512x512. CT slice.

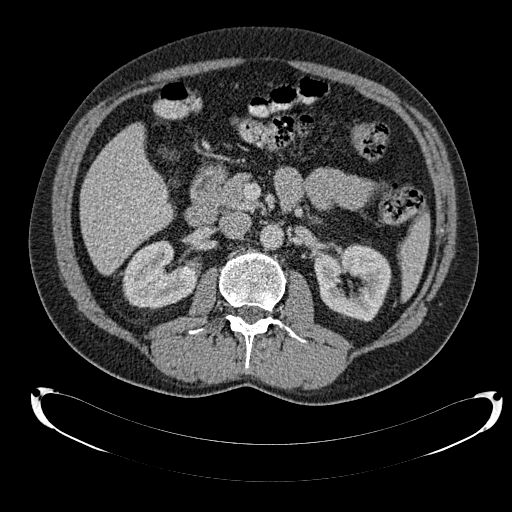 Kidney — [123, 241, 196, 307], [315, 246, 390, 320].
Liver — [80, 123, 171, 273].